CT image; Image size 512x512
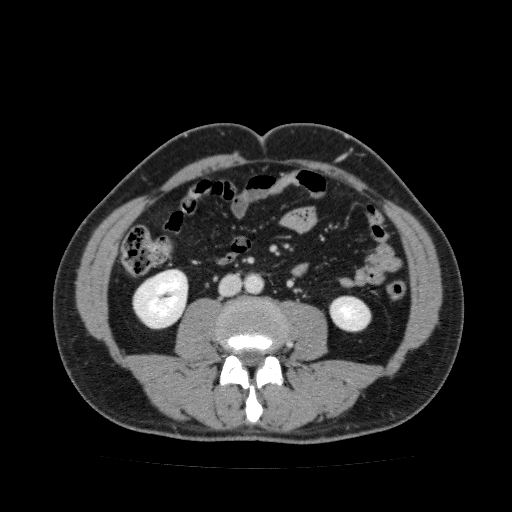

Kidney: 330:297:370:330, 133:270:187:328.